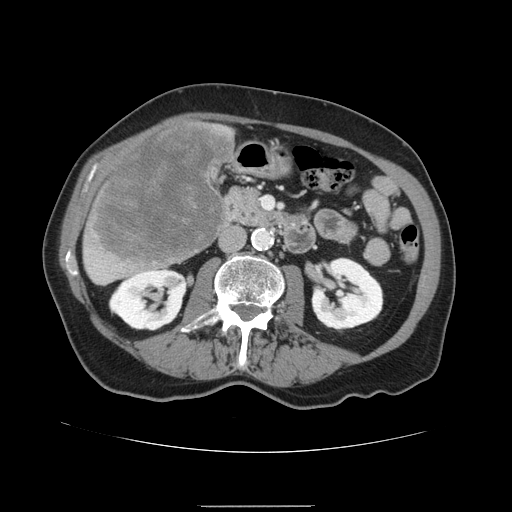
Computed tomography; Abdomen
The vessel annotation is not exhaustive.
The liver tumor is bounded by x1=92 y1=125 x2=233 y2=264.